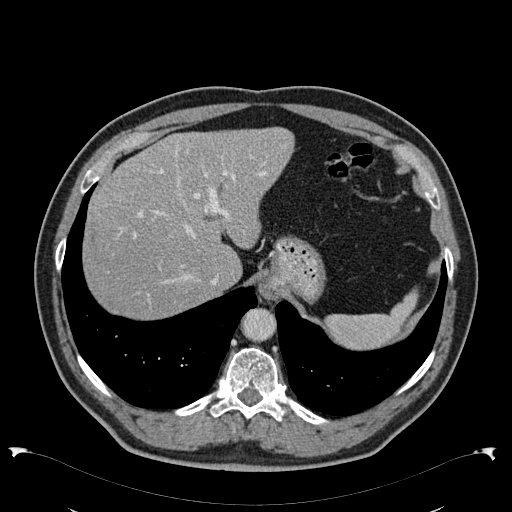

CT, 512x512, Liver
The liver is bounded by [83, 127, 294, 317].